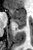
MR, Image size 33x50
Anterior hippocampus = <box>8,9,25,21</box>.
Posterior hippocampus = <box>15,21,26,28</box>.